Slice 356 of 756 | CT scan slice
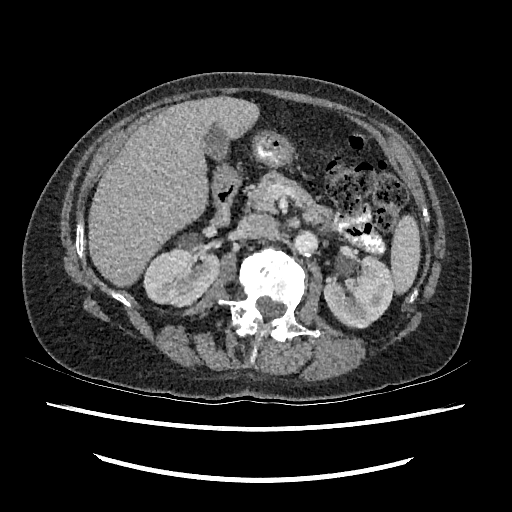
liver: 89,97,259,286 | kidney: 144,250,219,306; 324,257,391,327